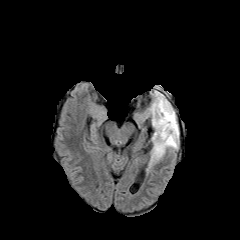
FLAIR magnetic resonance.
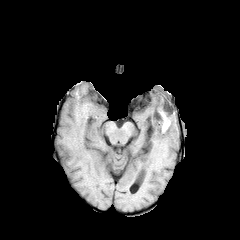
T1-weighted MRI.
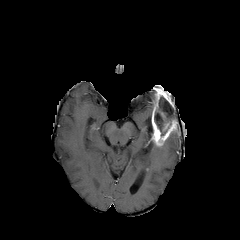
Same slice, post-contrast T1-weighted MRI.
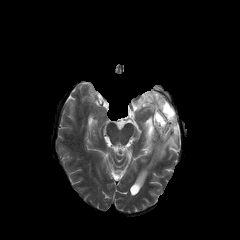
T2-weighted MR of the same slice.
Enhancing tumor at [151,86,178,146].
Edema at [150,134,179,164], [146,103,151,123].
Non-enhancing tumor core at [154,97,176,135].